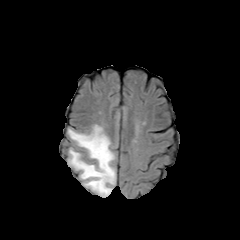
FLAIR MRI.
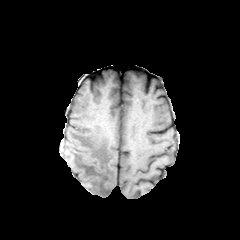
T1-weighted magnetic resonance.
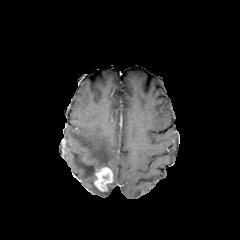
Post-contrast T1-weighted magnetic resonance of the same slice.
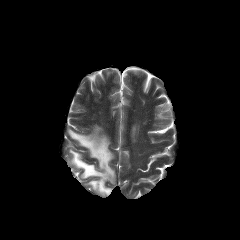
T2-weighted MRI.
Brain
Annotated regions:
- enhancing tumor: [x1=93, y1=166, x2=113, y2=191]
- edema: [x1=67, y1=125, x2=116, y2=197]